Slice index 103 | CT scan slice 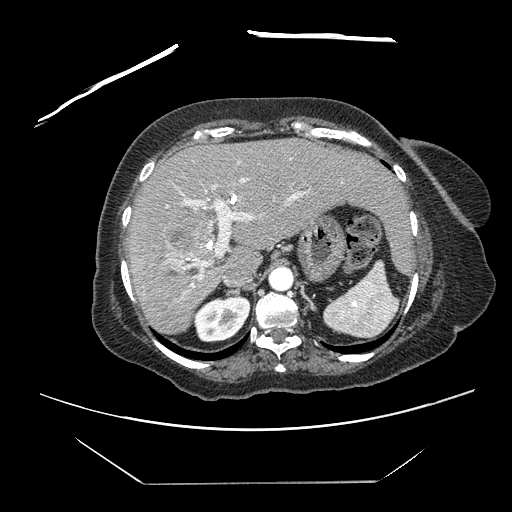

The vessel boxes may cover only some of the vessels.
Liver tumor: 161 210 211 260.
Hepatic vessel: 212 185 216 189, 285 192 305 204, 198 274 201 278, 211 199 253 255, 180 192 208 208, 241 178 245 181, 166 205 167 207, 179 261 208 268.